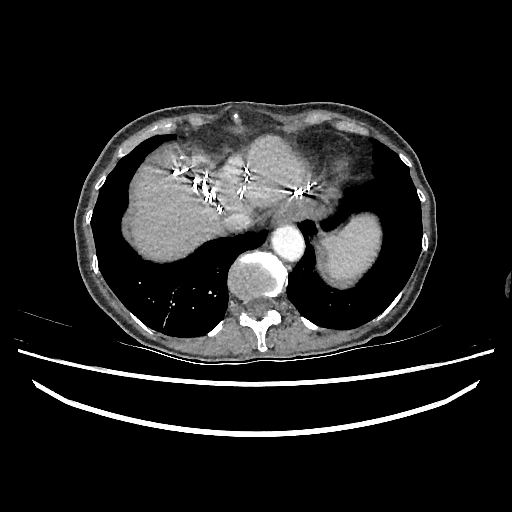 CT image; Abdomen
Annotated regions:
- liver: l=132, t=151, r=223, b=260; l=215, t=138, r=306, b=213